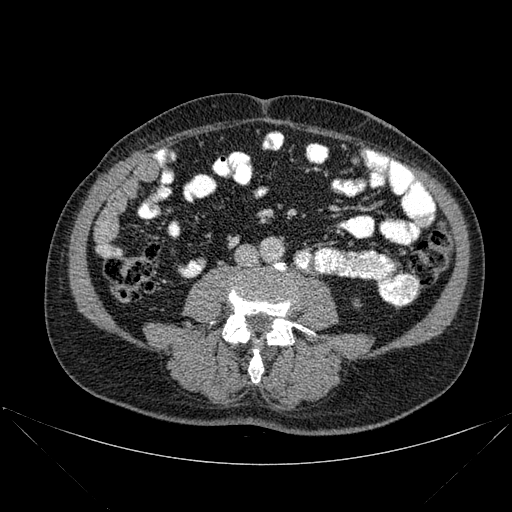
Computed tomography. 512x512 px.
2 bone regions are bounded by (x1=248, y1=349, x2=263, y2=382), (x1=222, y1=263, x2=313, y2=345).